Slice 81/155; Brain
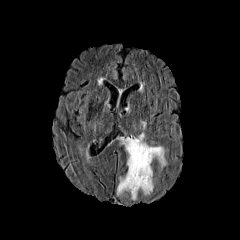
FLAIR MR image.
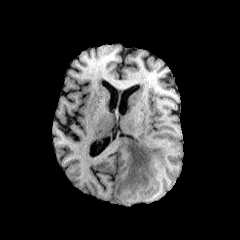
T1-weighted MRI.
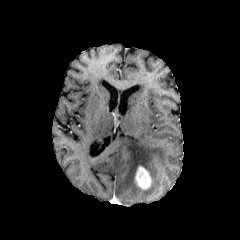
Post-contrast T1-weighted MR image.
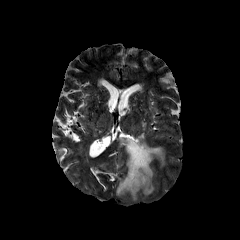
T2-weighted MR.
edema: left=116, top=132, right=167, bottom=201 | enhancing tumor: left=134, top=166, right=151, bottom=189